Slice 93/155 | Brain
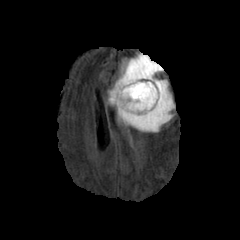
FLAIR MR image.
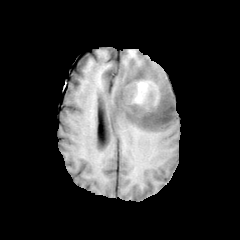
Same slice, T1-weighted magnetic resonance.
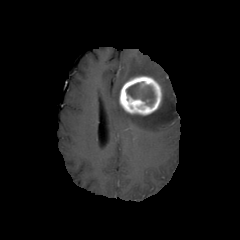
Post-contrast T1-weighted MR.
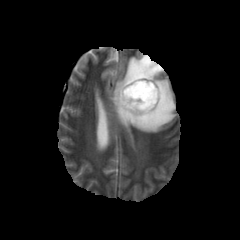
T2-weighted MR.
edema: box=[111, 55, 174, 132] | non-enhancing tumor core: box=[127, 83, 155, 104]; box=[134, 104, 161, 117] | enhancing tumor: box=[119, 75, 163, 115]